Brain
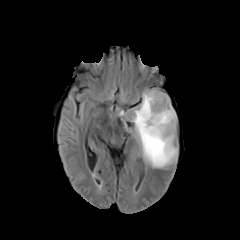
FLAIR MR image.
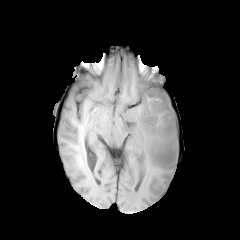
T1-weighted magnetic resonance.
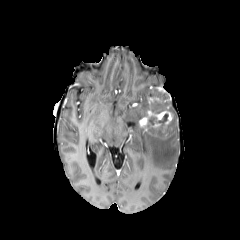
Post-contrast T1-weighted magnetic resonance.
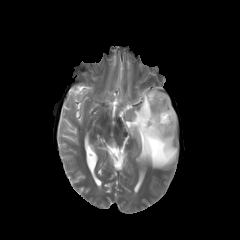
T2-weighted magnetic resonance.
Segmented structures:
* non-enhancing tumor core: (139, 88, 174, 120), (138, 113, 172, 131)
* edema: (116, 87, 178, 169)
* enhancing tumor: (139, 117, 147, 126), (148, 111, 172, 123)